FLAIR MRI.
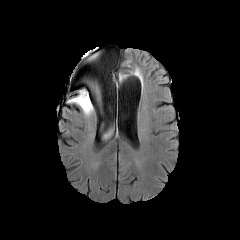
T1-weighted MR.
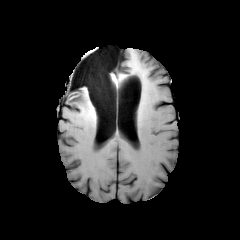
Post-contrast T1-weighted MR.
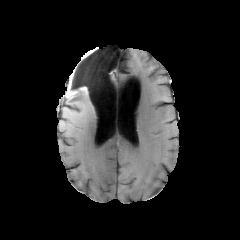
T2-weighted MR image.
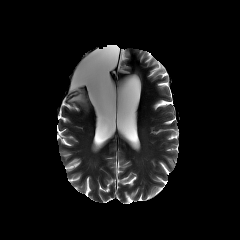
Brain
<segmentation>
  <edema>(x1=67, y1=80, x2=99, y2=113)</edema>
</segmentation>